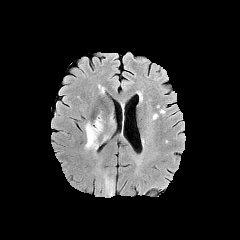
FLAIR MRI.
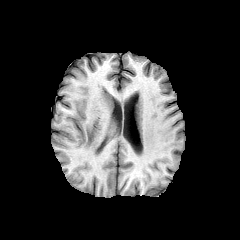
Same slice, T1-weighted MR.
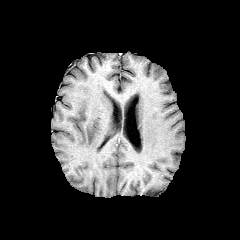
Post-contrast T1-weighted magnetic resonance of the same slice.
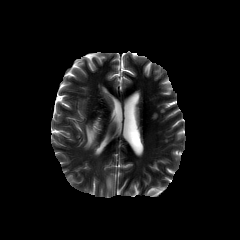
T2-weighted MR image of the same slice.
240x240 px
The edema is bounded by <box>85,115,102,149</box>.